Slice 31/97. CT. 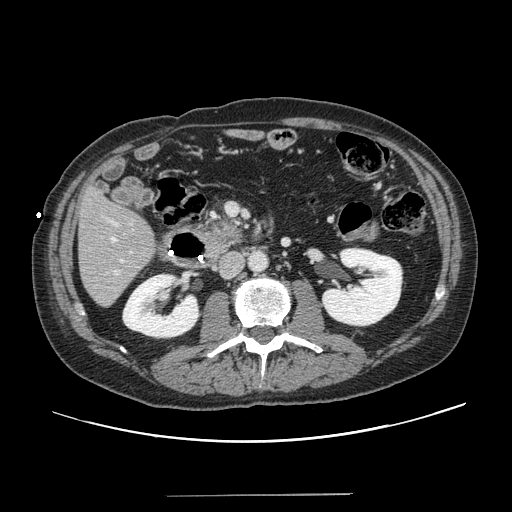 <segmentation>
  <pancreas>bbox=[209, 218, 246, 247]</pancreas>
</segmentation>